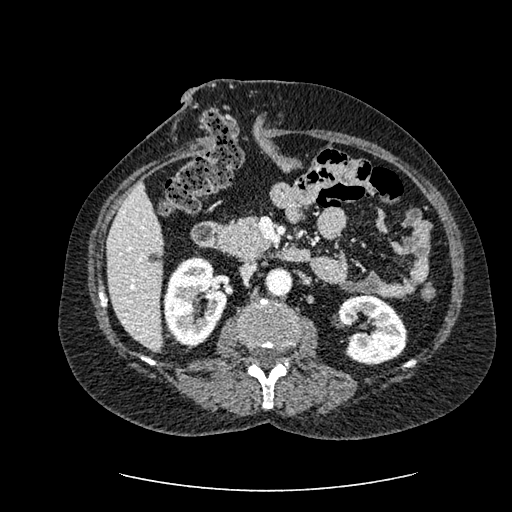

CT slice
liver lesion: (x1=148, y1=252, x2=161, y2=264) | kidney: (x1=164, y1=258, x2=226, y2=345), (x1=339, y1=296, x2=405, y2=363) | liver: (x1=107, y1=181, x2=164, y2=350)